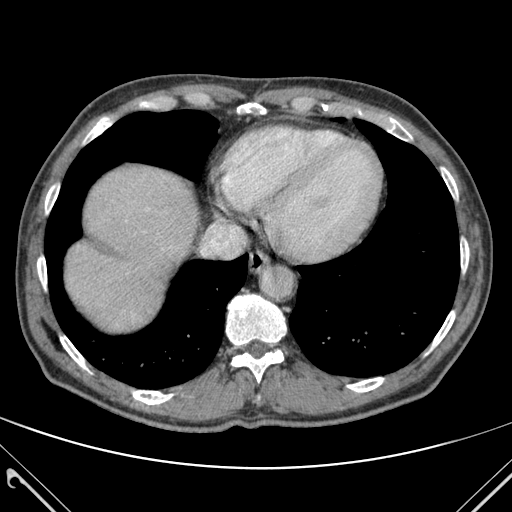

512x512; Computed tomography
Liver = box(65, 167, 198, 332).
Bone = box(237, 103, 265, 113); box(460, 239, 468, 270); box(45, 183, 59, 213); box(347, 377, 383, 392); box(60, 335, 88, 370); box(37, 255, 46, 290); box(231, 350, 283, 382); box(380, 117, 411, 140); box(226, 295, 286, 344); box(430, 311, 454, 350); box(441, 168, 457, 197); box(133, 390, 172, 404); box(84, 118, 111, 141).
Lung = box(44, 110, 247, 388); box(289, 119, 459, 376).